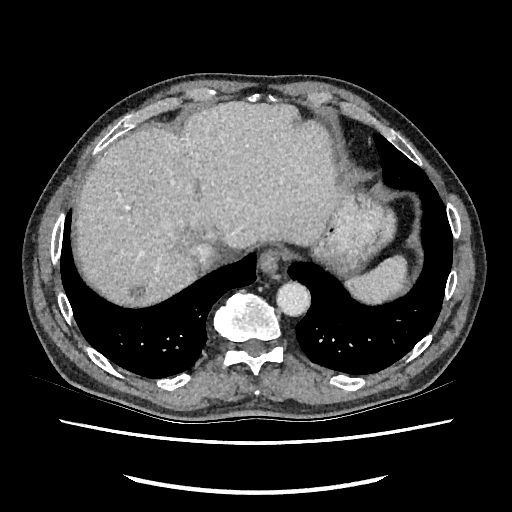 CT image. Image size 512x512. Liver.
<segmentation>
  <liver><bbox>77, 102, 334, 303</bbox></liver>
  <hepatic_lesion><bbox>271, 218, 280, 226</bbox>, <bbox>195, 181, 200, 194</bbox>, <bbox>177, 226, 202, 255</bbox>, <bbox>129, 286, 142, 298</bbox></hepatic_lesion>
</segmentation>